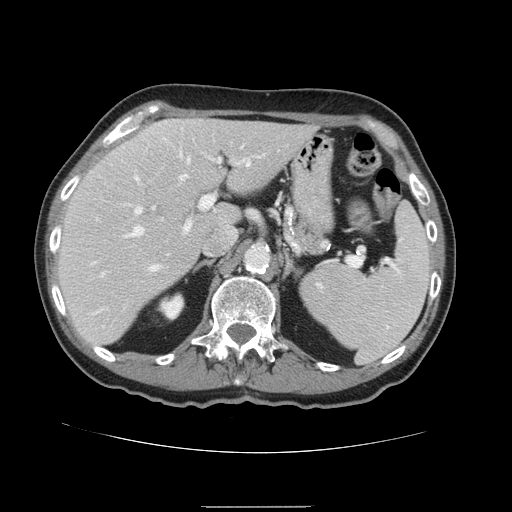
Abdomen; CT slice; 512x512
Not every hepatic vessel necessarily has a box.
{"hepatic_vessel": ["x1=205, y1=247, x2=211, y2=254", "x1=150, y1=265, x2=159, y2=270", "x1=135, y1=176, x2=138, y2=179", "x1=187, y1=158, x2=190, y2=161", "x1=216, y1=157, x2=221, y2=161", "x1=185, y1=220, x2=191, y2=231", "x1=153, y1=206, x2=155, y2=208", "x1=215, y1=212, x2=237, y2=246", "x1=179, y1=152, x2=182, y2=155", "x1=136, y1=207, x2=141, y2=213", "x1=127, y1=226, x2=143, y2=235", "x1=200, y1=196, x2=213, y2=208", "x1=102, y1=272, x2=104, y2=274", "x1=180, y1=174, x2=187, y2=178", "x1=243, y1=158, x2=250, y2=164"]}